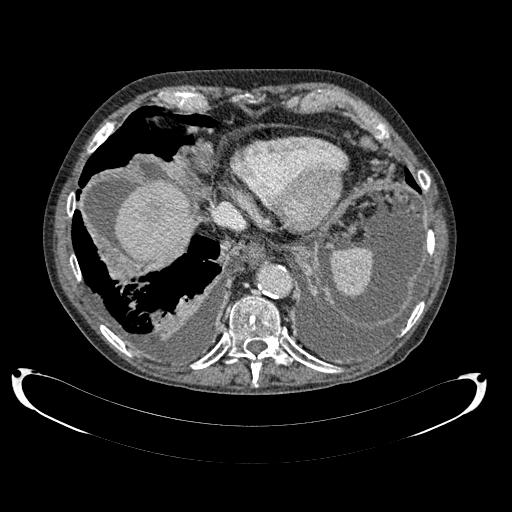 Abdomen | Image size 512x512 | Computed tomography

Liver: bounding box 116,181,193,263.
Liver lesion: bounding box 142,204,160,221.